CT; 512x512 px; Liver; Slice index 322 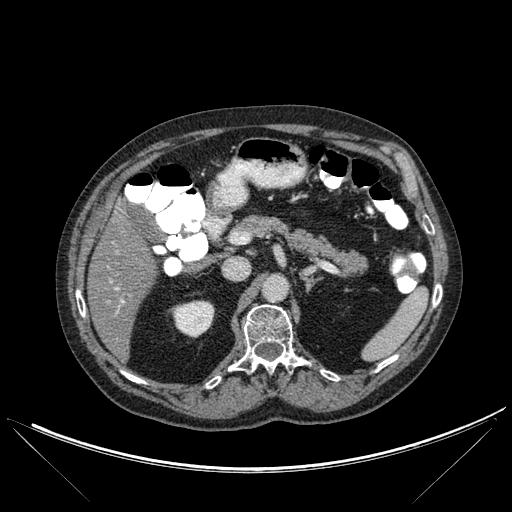
Kidney — x1=174, y1=301, x2=213, y2=336.
Bone — x1=206, y1=377, x2=220, y2=388; x1=76, y1=291, x2=85, y2=316; x1=228, y1=304, x2=309, y2=371; x1=432, y1=284, x2=441, y2=306; x1=122, y1=371, x2=145, y2=383; x1=426, y1=226, x2=434, y2=233; x1=375, y1=355, x2=397, y2=371; x1=320, y1=370, x2=339, y2=380.
Liver — x1=185, y1=261, x2=207, y2=269; x1=88, y1=205, x2=156, y2=363.